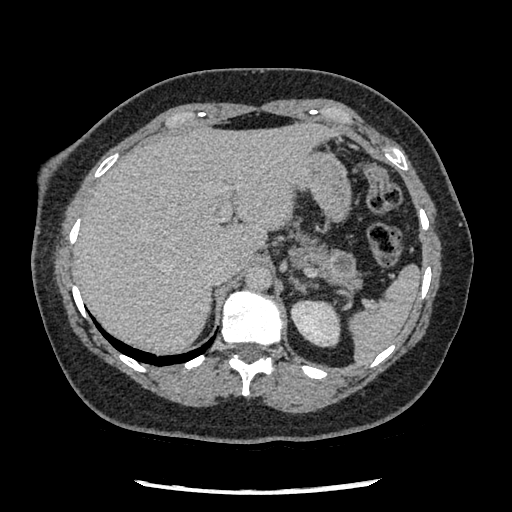 CT; 512x512 px
Pancreatic tumor = rect(329, 251, 355, 277).
Pancreas = rect(290, 230, 361, 289).